FLAIR MR image.
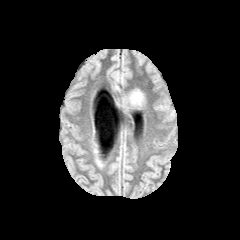
T1-weighted magnetic resonance.
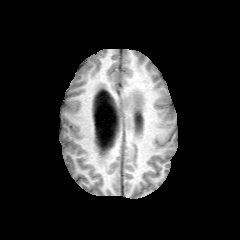
Post-contrast T1-weighted MR image.
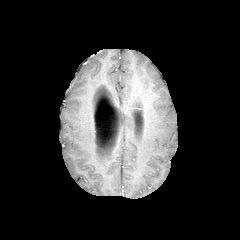
T2-weighted magnetic resonance.
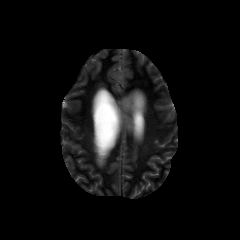
Image size 240x240
Annotated regions:
• edema: bbox(118, 84, 146, 111)
• enhancing tumor: bbox(130, 93, 138, 104)